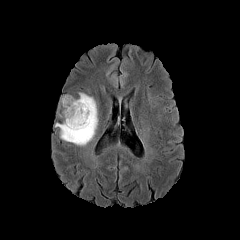
FLAIR MR.
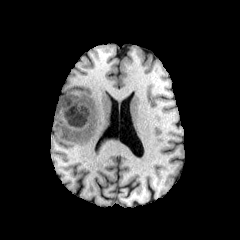
Same slice, T1-weighted MRI.
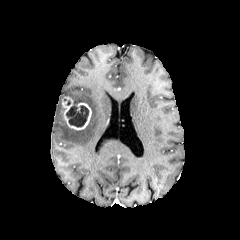
Same slice, post-contrast T1-weighted MR.
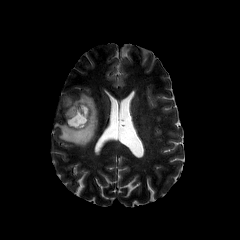
T2-weighted MR.
Brain | 240x240 px
Edema = 54 92 98 146.
Enhancing tumor = 61 95 91 129.
Non-enhancing tumor core = 66 104 89 127.